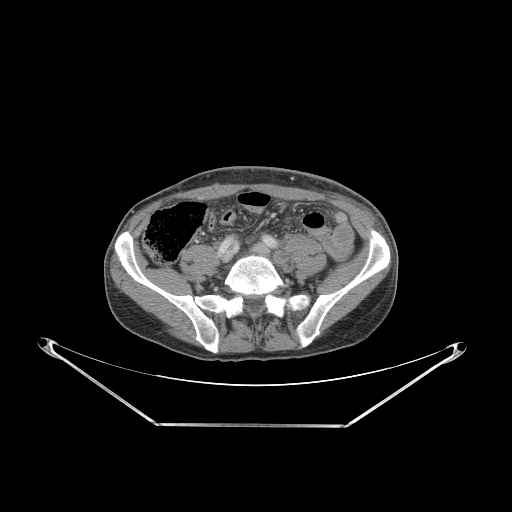 CT

<segmentation>
  <bone>115, 232, 285, 352; 288, 295, 308, 309; 297, 230, 389, 346</bone>
</segmentation>